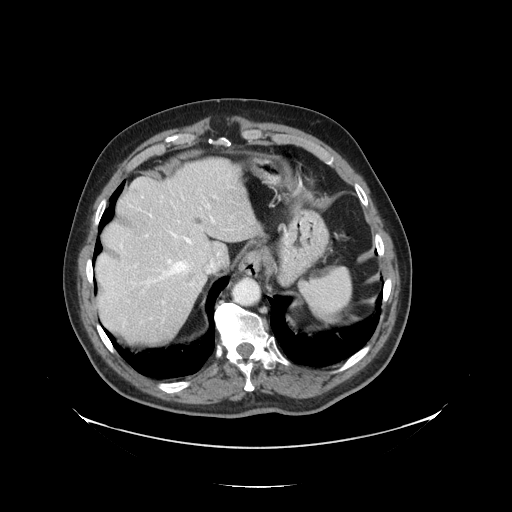 CT | Liver
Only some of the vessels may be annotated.
{"hepatic_vessel": ["[200, 277, 206, 287]", "[207, 261, 215, 272]", "[135, 265, 137, 266]", "[218, 252, 220, 255]", "[186, 238, 192, 243]", "[163, 302, 164, 303]", "[203, 203, 210, 209]", "[162, 321, 163, 323]", "[168, 260, 171, 262]", "[213, 196, 217, 198]", "[211, 218, 214, 223]", "[190, 284, 192, 285]", "[146, 234, 148, 237]"]}